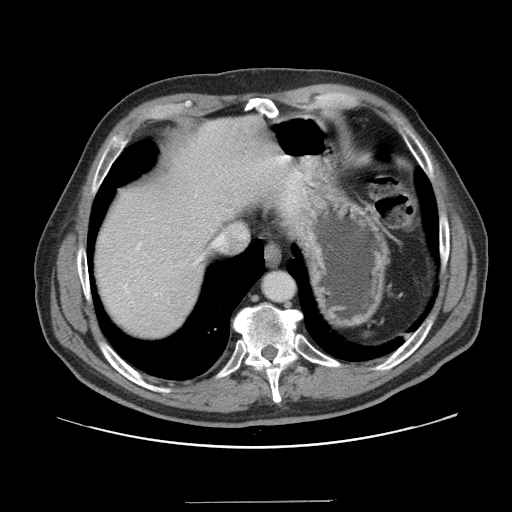 CT.

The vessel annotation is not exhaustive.
Segmented structures:
- hepatic vessel: x1=217 y1=236 x2=223 y2=243